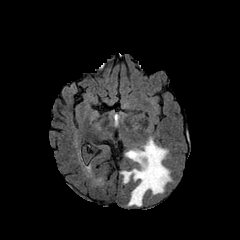
FLAIR MRI.
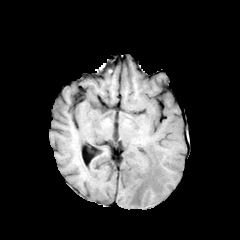
T1-weighted MRI.
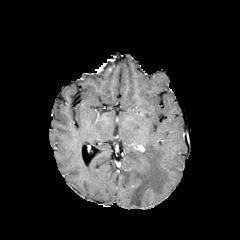
Post-contrast T1-weighted MRI of the same slice.
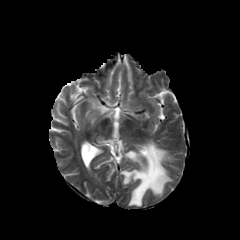
Same slice, T2-weighted magnetic resonance.
Brain. 240x240.
edema: (x1=120, y1=138, x2=171, y2=206)